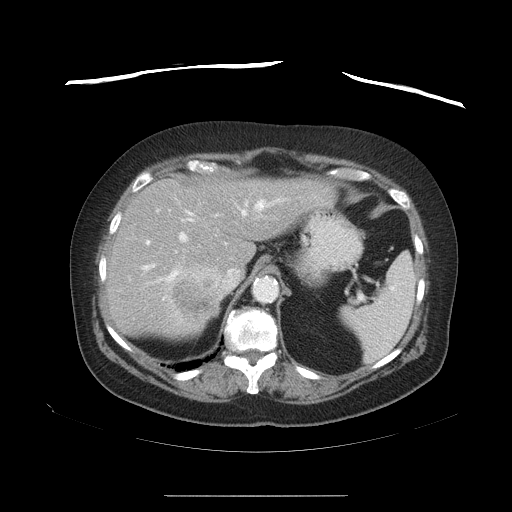

Abdomen | Computed tomography | 512x512

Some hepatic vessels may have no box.
hepatic_vessel:
  - box(181, 210, 192, 221)
  - box(153, 268, 181, 282)
  - box(146, 241, 149, 244)
  - box(178, 232, 186, 241)
  - box(223, 268, 239, 288)
  - box(156, 209, 158, 211)
  - box(236, 205, 246, 215)
  - box(244, 200, 246, 205)
  - box(213, 214, 217, 216)
  - box(254, 199, 283, 211)
  - box(141, 264, 154, 272)
liver_tumor:
  - box(170, 273, 219, 325)